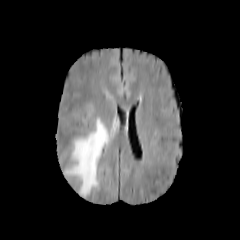
FLAIR MR image.
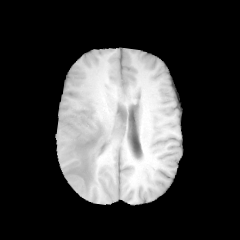
T1-weighted MR image.
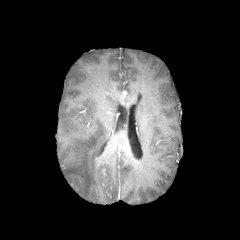
Post-contrast T1-weighted MR image.
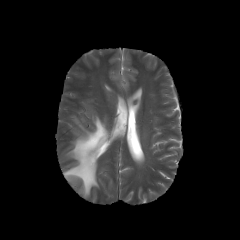
T2-weighted MR.
Image size 240x240 | Head
The edema is at box=[61, 116, 108, 196].